CT image, Field of view 469 mm wide, 2.50 mm slice spacing

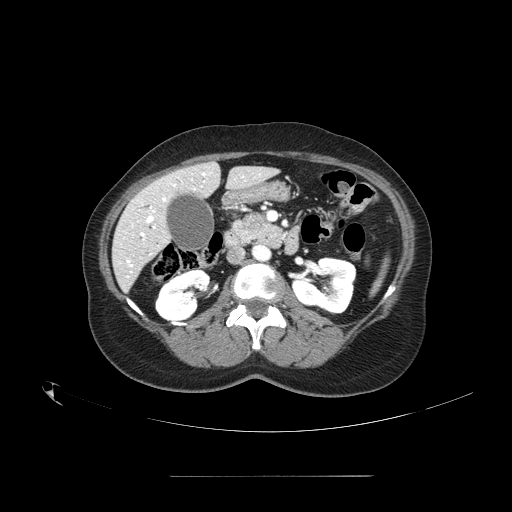

The pancreas lies within [x1=234, y1=214, x2=282, y2=247]. The pancreatic tumor is at [x1=249, y1=213, x2=264, y2=223].